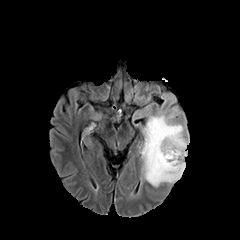
FLAIR MR.
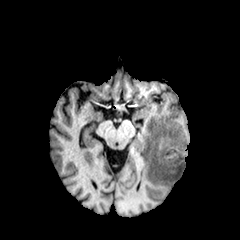
Same slice, T1-weighted MR image.
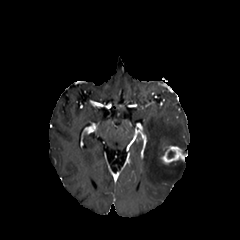
Post-contrast T1-weighted magnetic resonance.
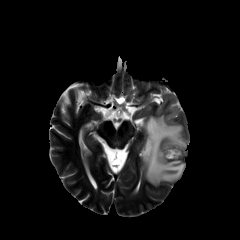
T2-weighted MR image of the same slice.
Brain.
Edema — {"x1": 141, "y1": 115, "x2": 189, "y2": 186}.
Enhancing tumor — {"x1": 161, "y1": 146, "x2": 187, "y2": 163}.
Non-enhancing tumor core — {"x1": 166, "y1": 150, "x2": 175, "y2": 159}.